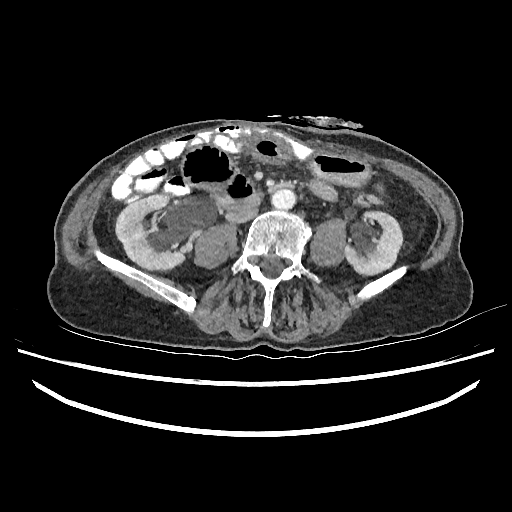 CT, Abdomen
2 kidney regions appear at [116,195,192,269], [345,212,402,274].